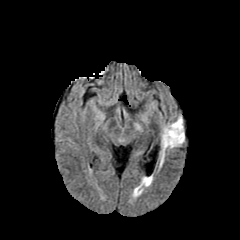
FLAIR MR image.
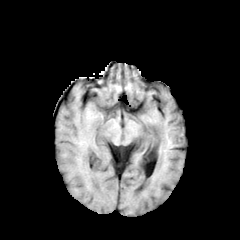
T1-weighted magnetic resonance.
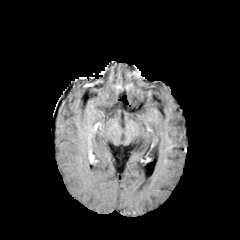
Post-contrast T1-weighted MR of the same slice.
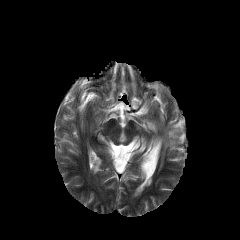
T2-weighted magnetic resonance of the same slice.
Edema — rect(141, 177, 151, 187); rect(160, 116, 184, 161).